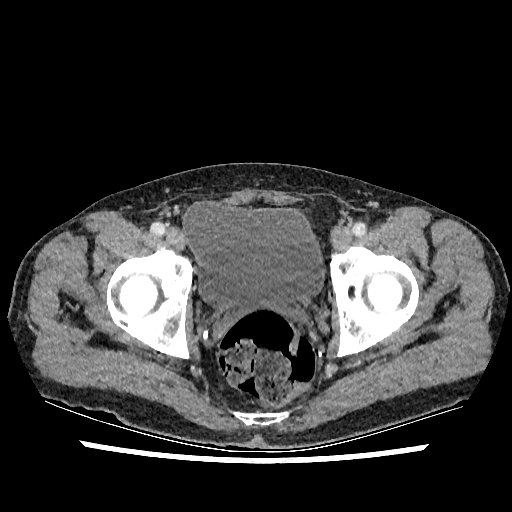
512x512; CT scan slice

Segmented structures:
* urinary bladder: 184:201:325:331